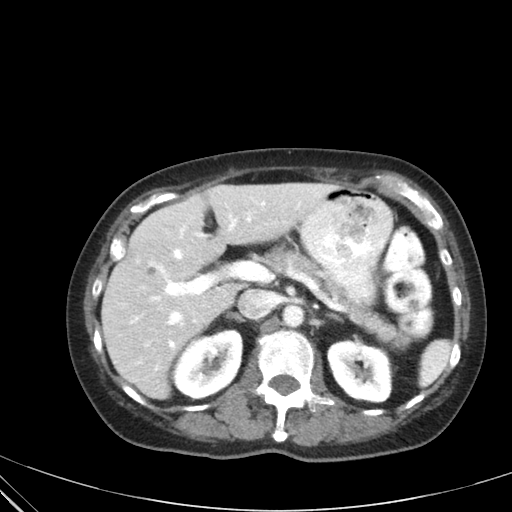

512x512 px | CT
The pancreas is at l=261, t=243, r=407, b=348.